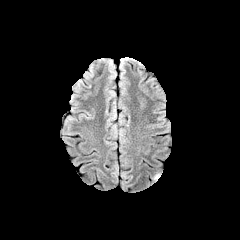
FLAIR MR image.
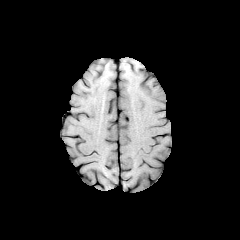
T1-weighted magnetic resonance.
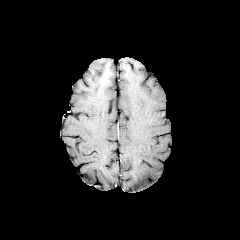
Same slice, post-contrast T1-weighted MR.
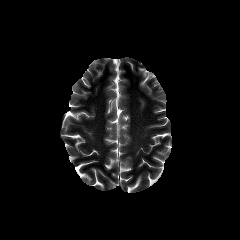
T2-weighted MR.
Head.
{
  "edema": [
    "x1=153 y1=172 x2=161 y2=180"
  ]
}